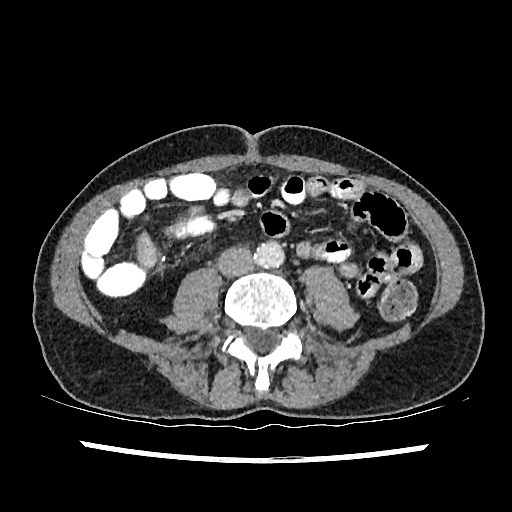 CT slice.
Liver: x1=136, y1=232, x2=155, y2=266.